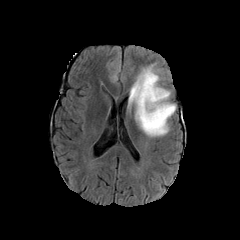
FLAIR magnetic resonance.
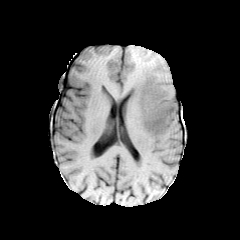
T1-weighted MR image.
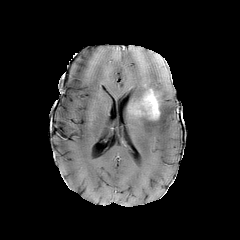
Same slice, post-contrast T1-weighted MR image.
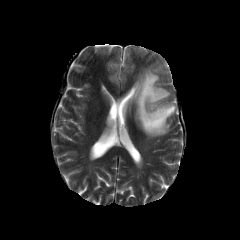
T2-weighted MRI.
{
  "edema": [
    "128,63,176,137"
  ],
  "enhancing_tumor": [
    "141,85,160,120"
  ]
}